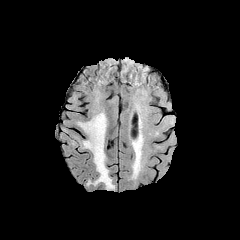
FLAIR magnetic resonance.
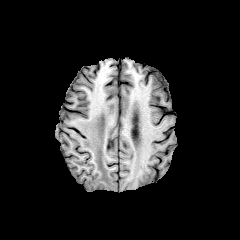
T1-weighted magnetic resonance.
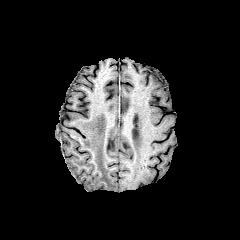
Post-contrast T1-weighted MRI.
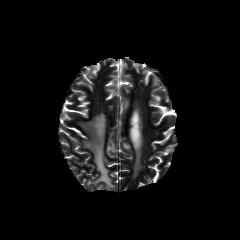
T2-weighted MRI.
Head
edema: 132:143:141:171, 80:113:114:188